240x240 px, Slice 49/155, Head
FLAIR MRI.
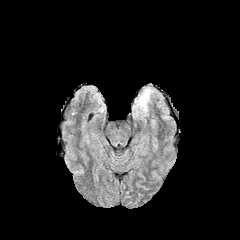
T1-weighted MRI.
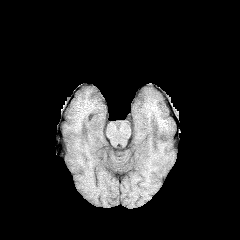
Post-contrast T1-weighted MRI.
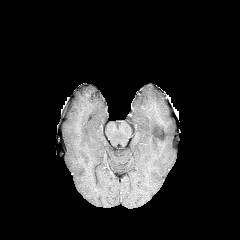
T2-weighted MRI.
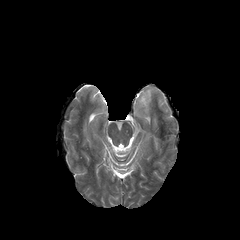
edema:
  - rect(138, 95, 149, 112)